Computed tomography. Slice index 78. Image width 372 mm.

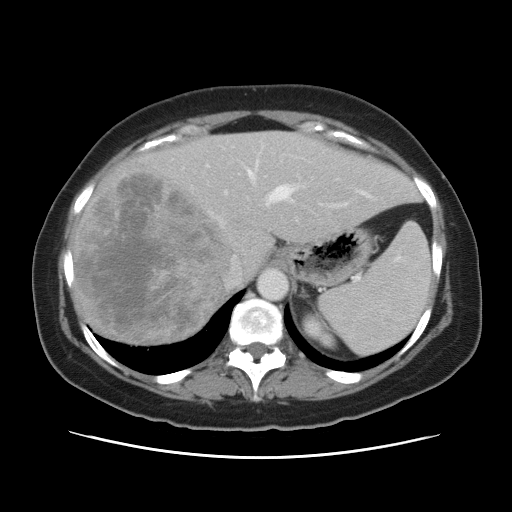
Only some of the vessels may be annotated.
The liver tumor is at [76,174,234,341]. 13 hepatic vessel regions are located at [256,160,258,165], [358,191,369,196], [246,168,254,176], [242,238,244,241], [225,191,227,193], [206,164,208,166], [328,202,348,206], [261,145,262,150], [228,255,246,288], [302,185,304,186], [232,237,237,244], [269,185,293,202], [319,203,323,205].